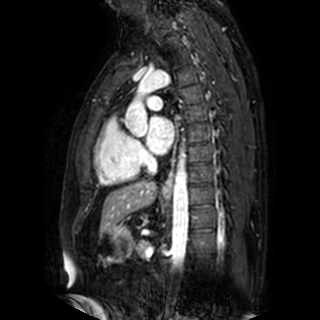

Heart, Image size 320x320, MRI slice

Left atrium = bbox=[145, 117, 173, 153].